FLAIR MRI.
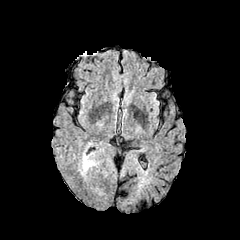
T1-weighted MR image.
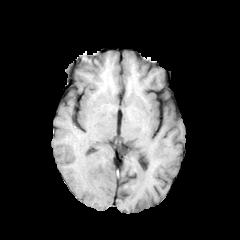
Post-contrast T1-weighted magnetic resonance.
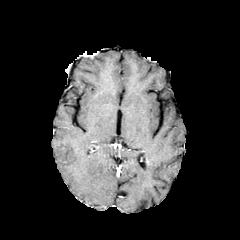
T2-weighted magnetic resonance.
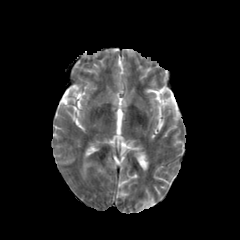
edema: l=83, t=160, r=92, b=172